CT scan slice.

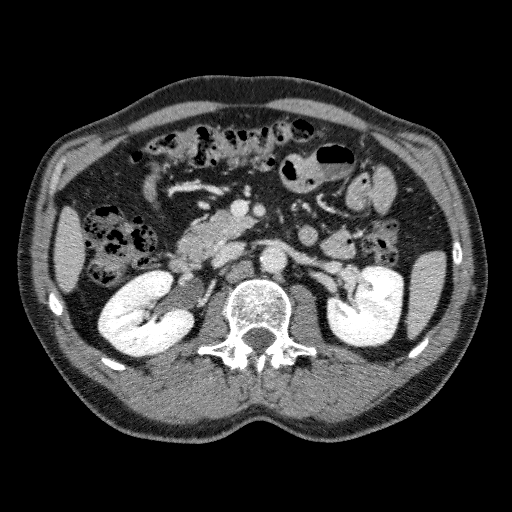
liver: (x1=55, y1=208, x2=84, y2=289) | kidney: (x1=328, y1=267, x2=402, y2=345), (x1=99, y1=271, x2=193, y2=355)